Slice index 423 | CT slice

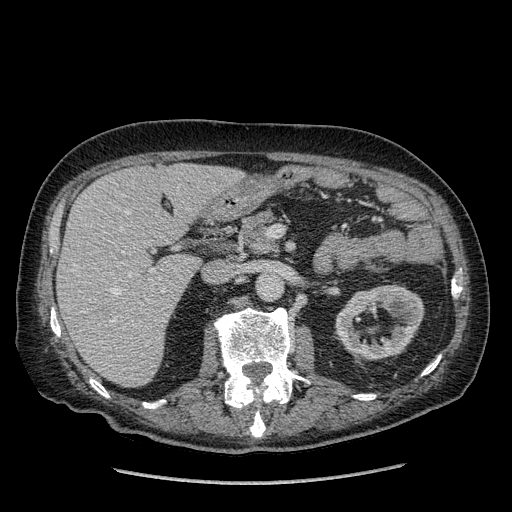 kidney: x1=336 y1=285 x2=423 y2=359 | liver: x1=57 y1=164 x2=236 y2=387